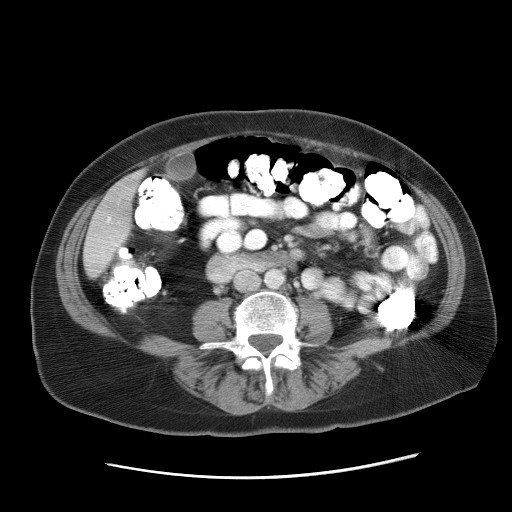 Liver | CT image

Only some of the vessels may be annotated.
Hepatic vessel at {"x1": 113, "y1": 243, "x2": 116, "y2": 245}.